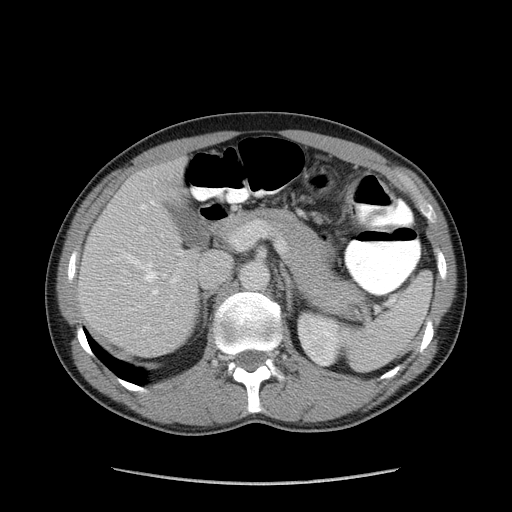
Computed tomography

The colon tumor appears at l=345, t=178, r=359, b=201.